Abdomen, CT slice, 512x512
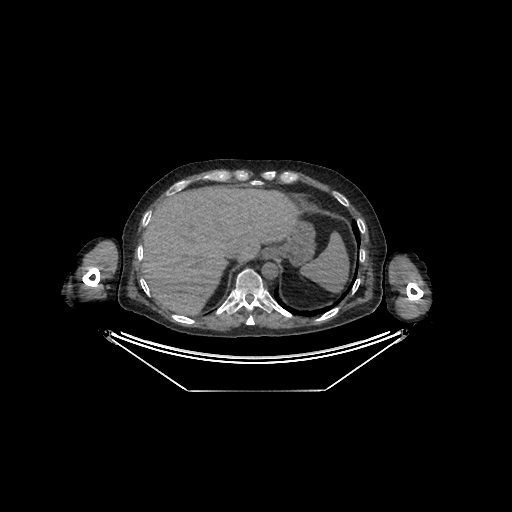 Liver: region(136, 185, 299, 315).